MRI. Medial temporal lobe. 37x52 px.

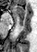

Posterior hippocampus: 19,19,23,26.
Anterior hippocampus: 15,6,24,18.